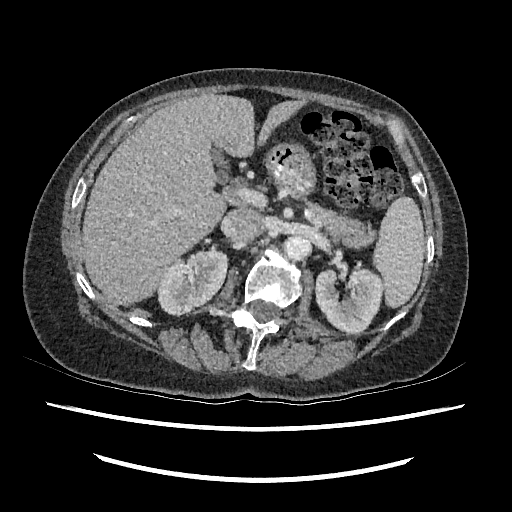

Abdomen | Computed tomography
Liver = left=82, top=95, right=254, bottom=305; left=258, top=100, right=304, bottom=144.
Kidney = left=316, top=257, right=383, bottom=332; left=158, top=250, right=226, bottom=314.